FLAIR magnetic resonance.
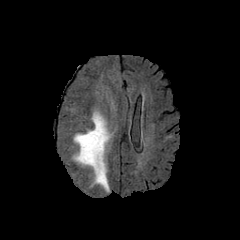
T1-weighted magnetic resonance.
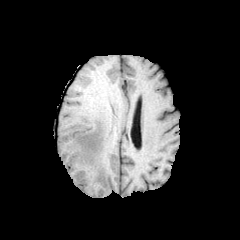
Post-contrast T1-weighted magnetic resonance.
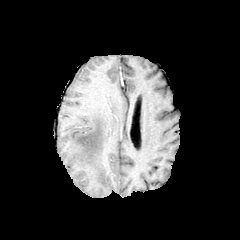
T2-weighted MRI.
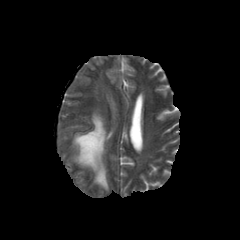
Brain; 240x240 px
edema:
  - (72,111,111,191)